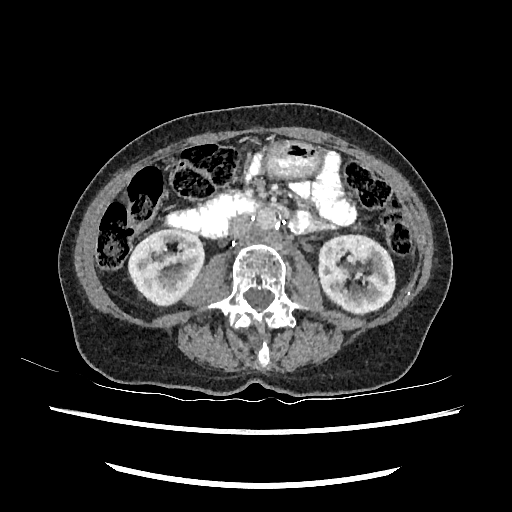 Abdomen; 512x512; Computed tomography

* kidney: rect(319, 235, 394, 312); rect(129, 228, 203, 304)